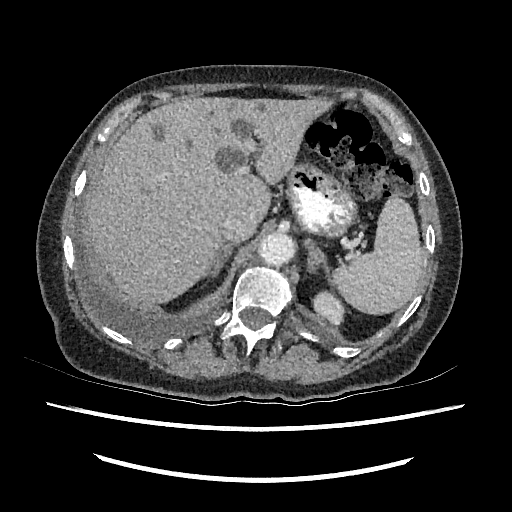
Computed tomography | Liver
3 hepatic lesion regions are bounded by (215,148,249,171), (154,127,162,140), (232,120,251,139). The kidney appears at (315,292,343,324). The liver lies within (91,98,328,301).